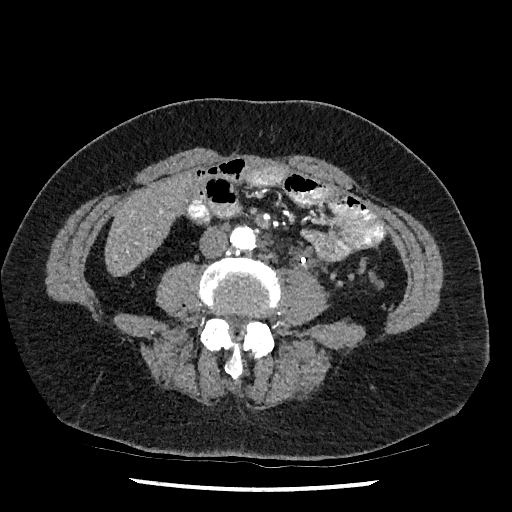 512x512 px, CT image
The liver lies within x1=106, y1=174, x2=191, y2=275.